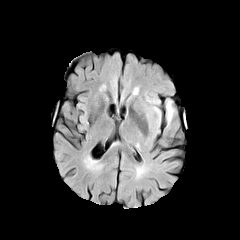
FLAIR MR image.
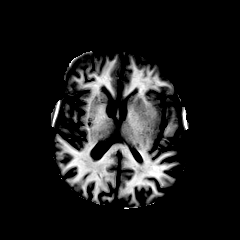
Same slice, T1-weighted MRI.
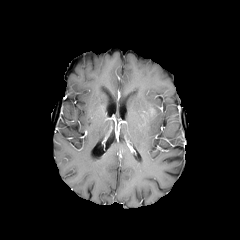
Post-contrast T1-weighted MRI of the same slice.
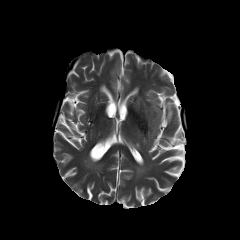
T2-weighted magnetic resonance of the same slice.
Head
The edema is bounded by 166:101:173:120.